CT image 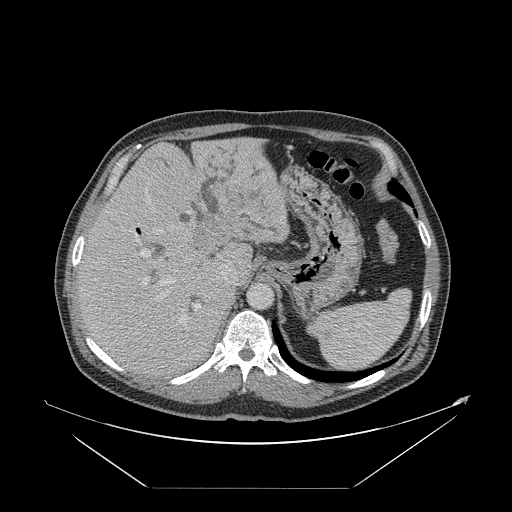
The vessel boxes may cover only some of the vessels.
Segmented structures:
* liver tumor: region(194, 187, 253, 243)
* hepatic vessel (top 15 of 19): region(138, 277, 148, 286); region(121, 229, 139, 244); region(138, 248, 152, 256); region(231, 180, 236, 182); region(218, 171, 224, 176); region(159, 254, 167, 260); region(201, 203, 204, 210); region(187, 210, 192, 213); region(211, 261, 237, 284); region(143, 188, 150, 204); region(218, 255, 221, 259); region(153, 229, 165, 233); region(155, 276, 175, 300); region(193, 303, 201, 311); region(180, 309, 189, 324)